512x512 px; CT

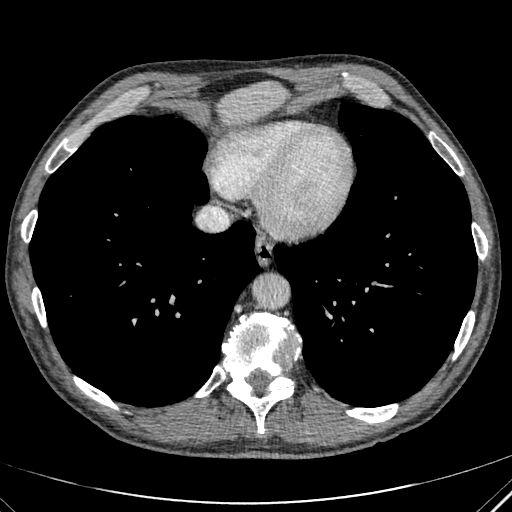

Liver = [x1=218, y1=81, x2=288, y2=124].